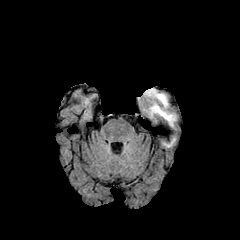
FLAIR MR image.
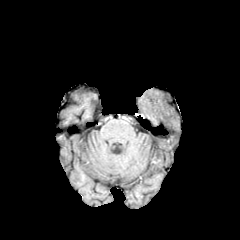
T1-weighted MR image.
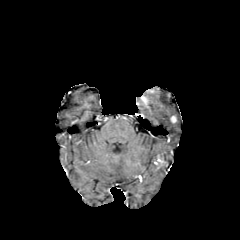
Post-contrast T1-weighted MRI.
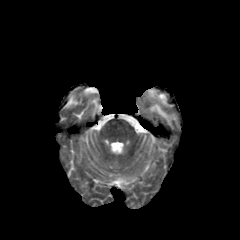
T2-weighted magnetic resonance.
edema:
  - (147,93,173,126)